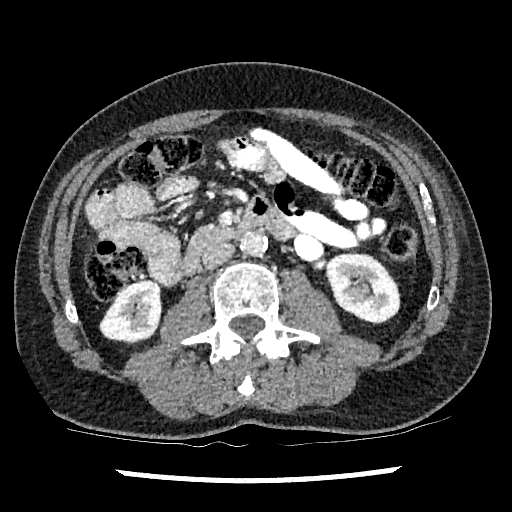

Image size 512x512; CT slice; Abdomen

2 kidney regions are located at [x1=101, y1=281, x2=160, y2=340], [x1=327, y1=255, x2=398, y2=321].